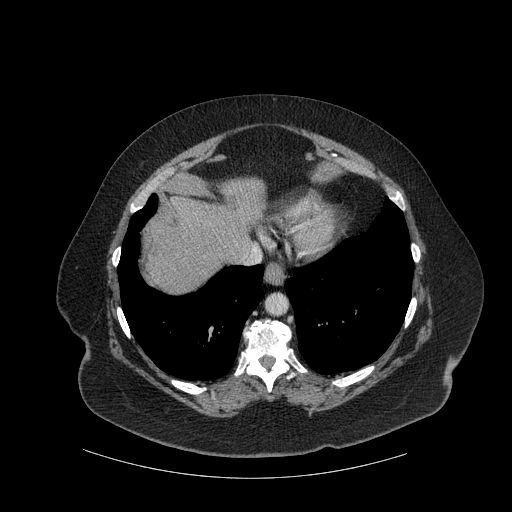 Liver; CT; Image size 512x512
Segmented structures:
- liver: box(142, 178, 266, 294)
- bone: box(333, 366, 373, 386); box(112, 247, 120, 266); box(172, 380, 205, 394); box(405, 298, 416, 326); box(411, 244, 419, 261); box(235, 320, 306, 391); box(390, 192, 403, 207); box(117, 307, 129, 337)
- lung: box(118, 194, 263, 379); box(285, 198, 413, 374)